512x512. CT scan slice.

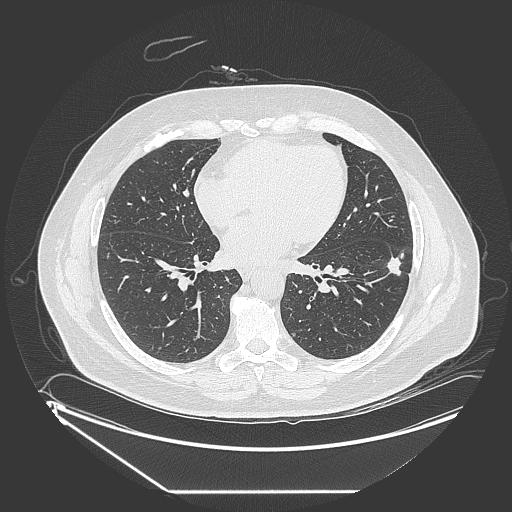
The lung tumor lies within {"x1": 388, "y1": 258, "x2": 399, "y2": 273}.